Image size 512x512; CT slice 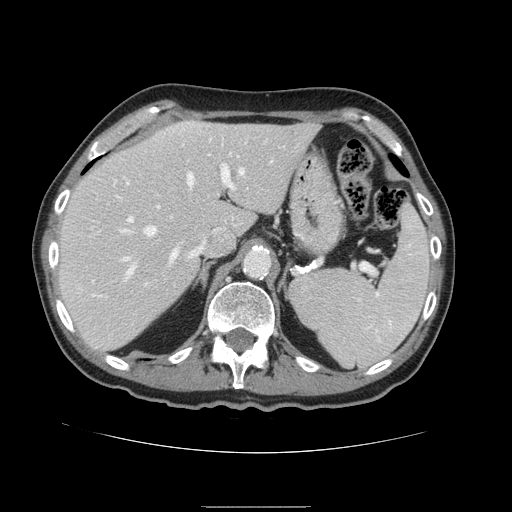

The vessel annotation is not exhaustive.
{
  "hepatic_vessel": [
    "(190,233,214,257)",
    "(127,181,128,182)",
    "(145,283,147,285)",
    "(127,263,135,276)",
    "(222,165,233,187)",
    "(122,229,130,231)",
    "(128,217,133,221)",
    "(170,249,177,260)",
    "(124,257,130,259)",
    "(187,173,194,186)",
    "(144,226,156,235)",
    "(239,168,244,173)",
    "(212,212,244,242)"
  ]
}